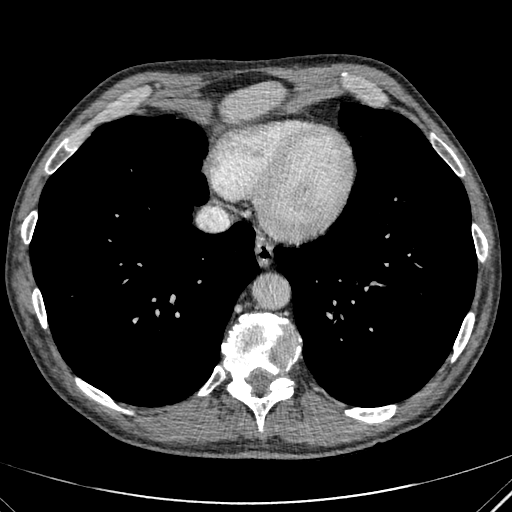
CT slice

Liver at box(221, 82, 284, 121).